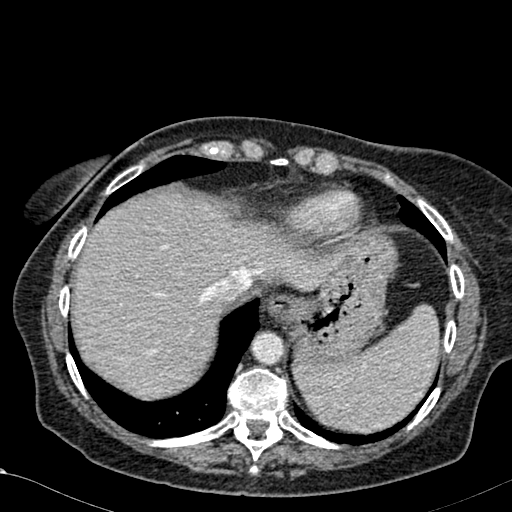
CT scan slice; Abdomen; 512x512

The liver is located at region(75, 195, 325, 397).